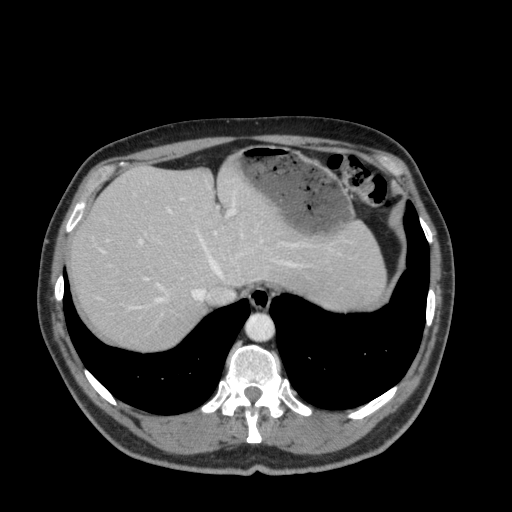 Computed tomography | Abdomen
liver:
  - box(72, 163, 384, 348)